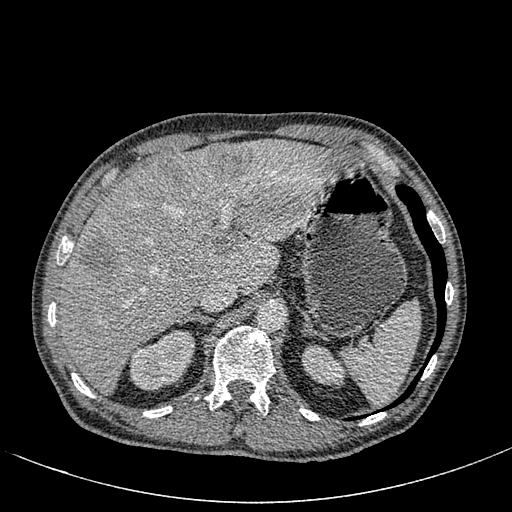 CT scan slice
4 focal liver lesion regions are located at [x1=210, y1=144, x2=249, y2=176], [x1=158, y1=156, x2=182, y2=183], [x1=215, y1=233, x2=238, y2=253], [x1=82, y1=232, x2=117, y2=278]. The liver is at [x1=59, y1=139, x2=361, y2=395]. 2 kidney regions appear at [x1=302, y1=345, x2=344, y2=384], [x1=130, y1=331, x2=194, y2=389].